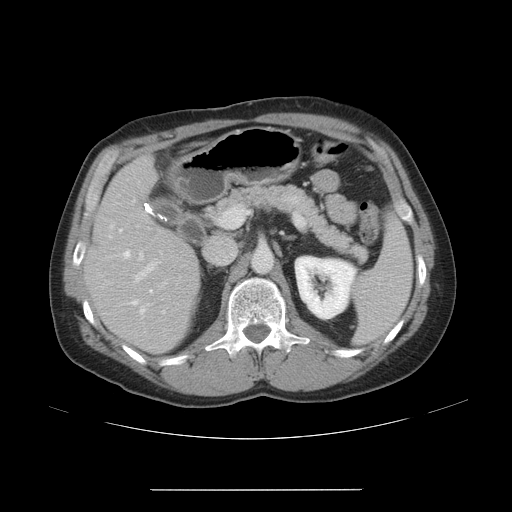 Computed tomography | 512x512 px | Abdomen
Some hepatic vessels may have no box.
10 hepatic vessel regions appear at region(149, 290, 152, 292); region(126, 300, 138, 304); region(140, 306, 145, 312); region(135, 259, 159, 282); region(146, 303, 150, 305); region(160, 251, 162, 254); region(123, 251, 130, 258); region(136, 224, 138, 227); region(119, 229, 122, 231); region(138, 253, 143, 260).